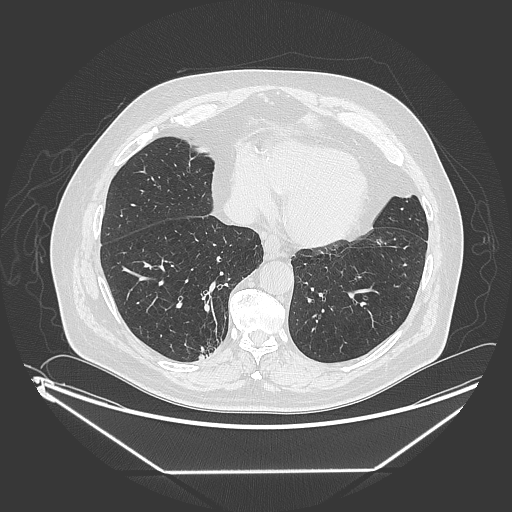
CT
Lung tumor at 198, 353, 212, 360.